Slice 27/50. Computed tomography. Field of view 460x460 mm. Image size 512x512.
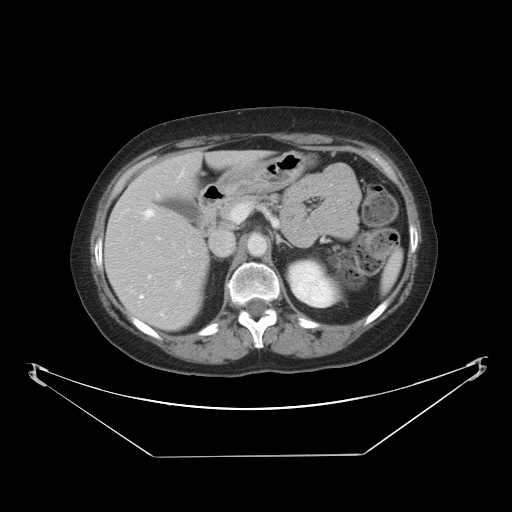

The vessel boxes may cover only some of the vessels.
Annotated regions:
* hepatic vessel: [x1=140, y1=295, x2=142, y2=297], [x1=145, y1=209, x2=153, y2=216], [x1=156, y1=194, x2=158, y2=195], [x1=160, y1=312, x2=162, y2=315], [x1=157, y1=237, x2=159, y2=239]